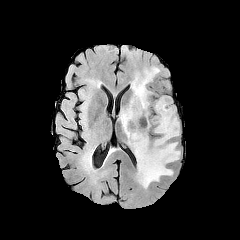
FLAIR MRI.
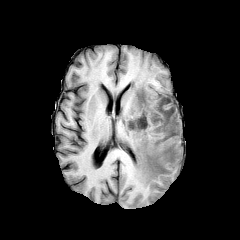
Same slice, T1-weighted MR.
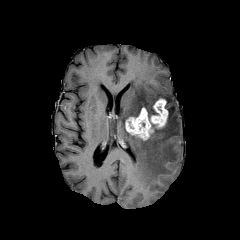
Same slice, post-contrast T1-weighted MR.
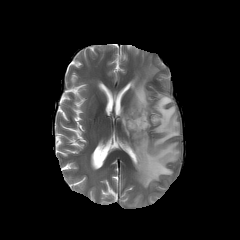
T2-weighted MR.
Brain
Edema = (164, 96, 173, 107), (118, 67, 180, 188).
Non-enhancing tumor core = (147, 105, 173, 138), (124, 97, 145, 127), (146, 106, 157, 119).
Enhancing tumor = (125, 99, 167, 139).